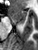 Hippocampus; MR
The anterior hippocampus is at <bbox>9, 10, 26, 24</bbox>.